FLAIR magnetic resonance.
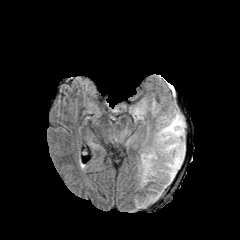
T1-weighted MR.
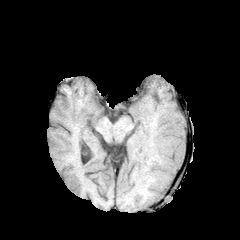
Post-contrast T1-weighted MR.
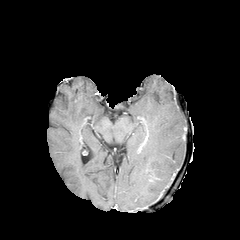
T2-weighted MR.
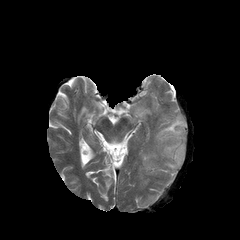
240x240, Brain
2 edema regions are bounded by left=142, top=154, right=155, bottom=183; left=159, top=114, right=185, bottom=187.